FLAIR MR image.
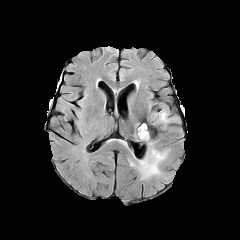
T1-weighted MR.
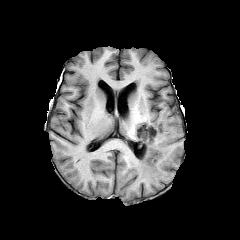
Post-contrast T1-weighted MR.
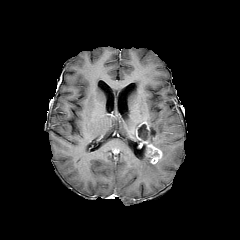
T2-weighted MR image.
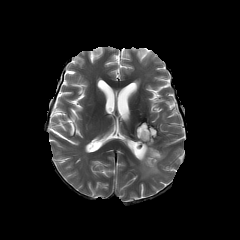
Brain.
Enhancing tumor: rect(147, 144, 161, 163).
Edema: rect(137, 139, 168, 179); rect(160, 111, 175, 125).
Non-enhancing tumor core: rect(137, 123, 149, 143).